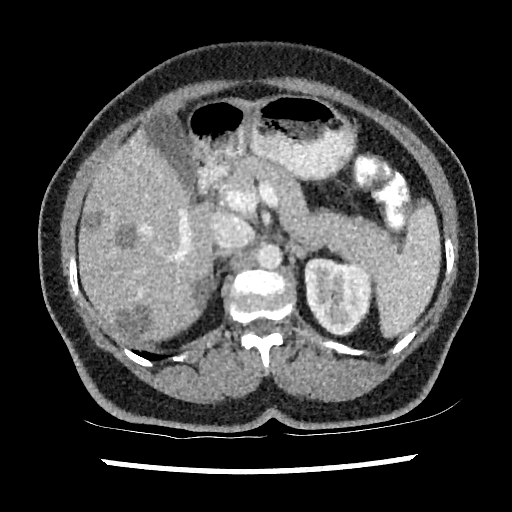

CT; Abdomen
Liver lesion — left=193, top=278, right=208, bottom=308; left=82, top=211, right=101, bottom=230; left=116, top=226, right=135, bottom=246; left=115, top=306, right=153, bottom=341.
Liver — left=167, top=105, right=179, bottom=117; left=78, top=127, right=213, bottom=342.
Kidney — left=305, top=259, right=369, bottom=333.